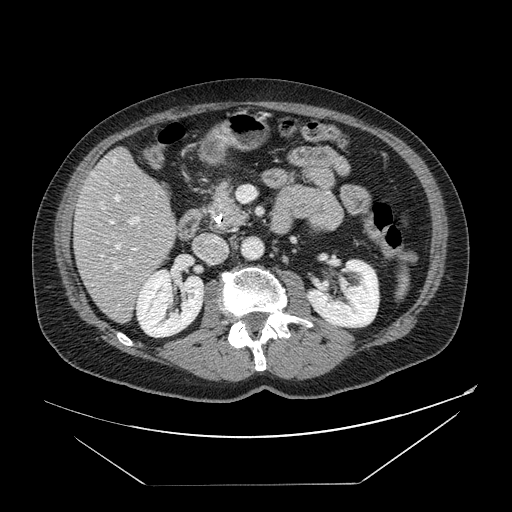
CT image.
The pancreas is located at (left=205, top=183, right=248, bottom=232). The pancreatic tumor lies within (left=219, top=200, right=236, bottom=217).